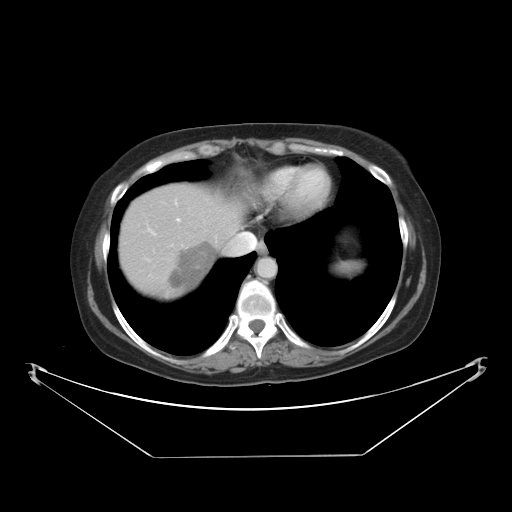

Liver; Computed tomography
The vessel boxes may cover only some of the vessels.
Findings:
* liver tumor: (x1=167, y1=241, x2=216, y2=292)
* hepatic vessel: (x1=148, y1=228, x2=152, y2=232), (x1=177, y1=218, x2=179, y2=221), (x1=175, y1=202, x2=176, y2=203)